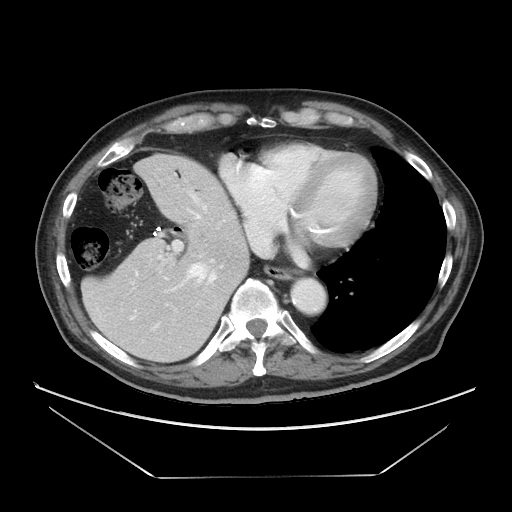 CT image
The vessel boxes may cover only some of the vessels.
hepatic vessel: left=134, top=310, right=135, bottom=312; left=169, top=257, right=171, bottom=258; left=210, top=259, right=213, bottom=262; left=130, top=315, right=135, bottom=319; left=173, top=241, right=181, bottom=251; left=179, top=262, right=216, bottom=286